CT slice. Lower abdomen.

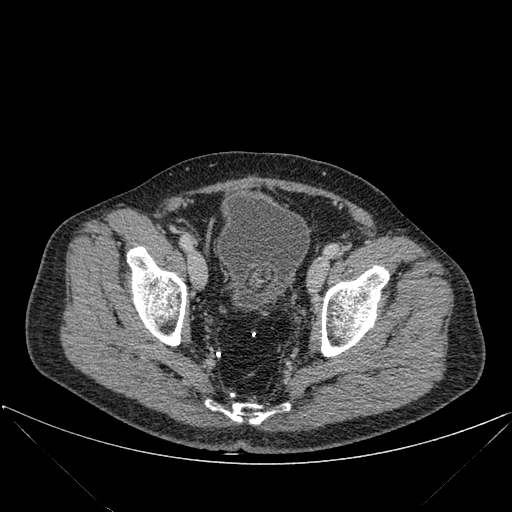

bone:
  - box(205, 400, 289, 424)
  - box(321, 265, 389, 356)
  - box(127, 246, 186, 345)
urinary_bladder:
  - box(215, 196, 309, 310)